Slice 60/155
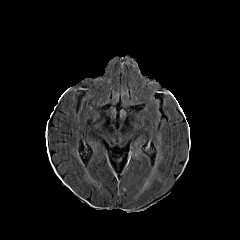
FLAIR MR image.
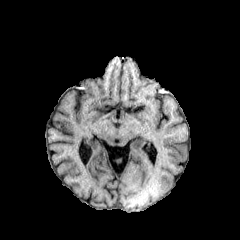
T1-weighted magnetic resonance of the same slice.
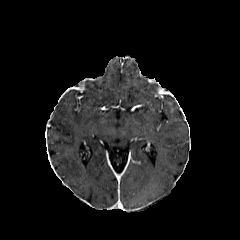
Same slice, post-contrast T1-weighted MR.
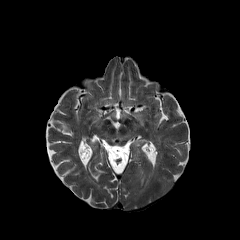
Same slice, T2-weighted magnetic resonance.
The edema lies within [139,146,161,192].